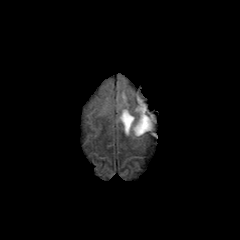
FLAIR magnetic resonance.
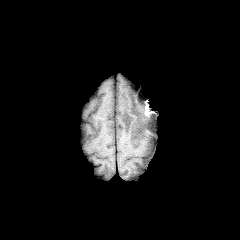
T1-weighted MR image.
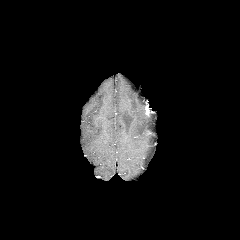
Same slice, post-contrast T1-weighted magnetic resonance.
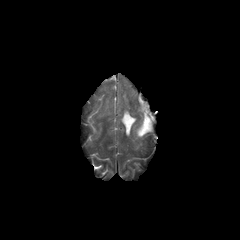
Same slice, T2-weighted magnetic resonance.
<segmentation>
  <edema>region(118, 97, 155, 138)</edema>
</segmentation>